Slice 26 of 36, Image size 512x512, CT image 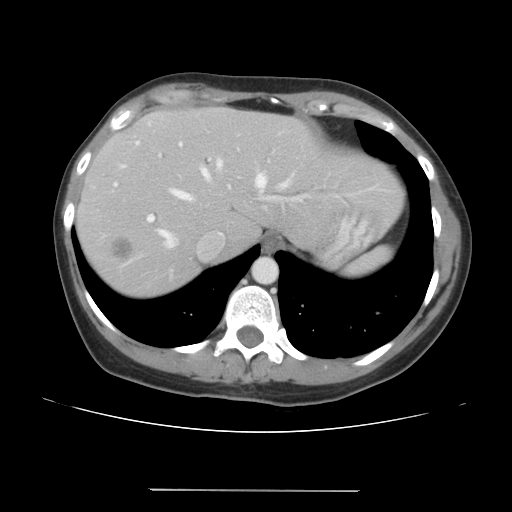
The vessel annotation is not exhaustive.
8 hepatic vessel regions appear at (x1=278, y1=179, x2=290, y2=187), (x1=216, y1=158, x2=222, y2=169), (x1=158, y1=230, x2=175, y2=247), (x1=125, y1=258, x2=136, y2=264), (x1=253, y1=161, x2=308, y2=201), (x1=200, y1=166, x2=210, y2=180), (x1=172, y1=189, x2=191, y2=200), (x1=148, y1=215, x2=153, y2=221). The liver tumor is bounded by (x1=110, y1=240, x2=132, y2=256).